Slice index 46 | CT scan slice

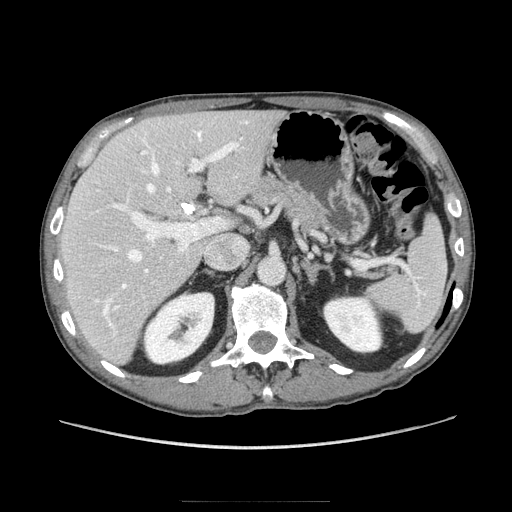 Pancreas = 250,176,328,229; 361,264,394,277.